FLAIR MRI.
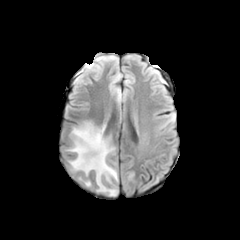
T1-weighted MR image.
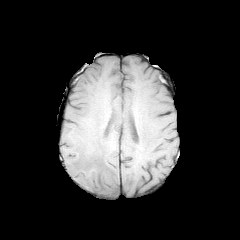
Post-contrast T1-weighted magnetic resonance.
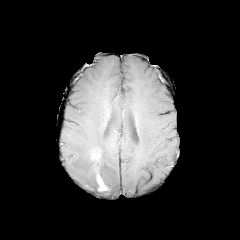
T2-weighted MR image.
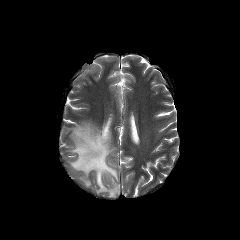
Annotated regions:
* edema: 68:122:118:196
* non-enhancing tumor core: 90:152:100:168
* enhancing tumor: 97:174:107:191